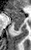

Medial temporal lobe. MR. Image size 31x50. - anterior hippocampus: (6,8,24,18)
- posterior hippocampus: (11,19,23,30)